Image size 240x240, Slice 104 of 155, Brain
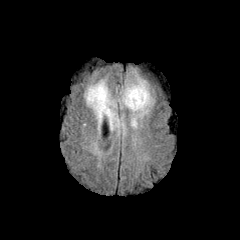
FLAIR magnetic resonance.
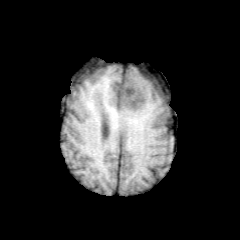
Same slice, T1-weighted MRI.
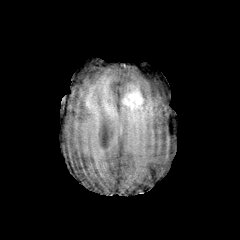
Same slice, post-contrast T1-weighted MR.
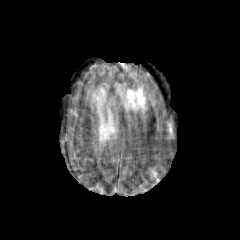
T2-weighted MR.
3 edema regions are located at 132 80 151 114, 120 85 131 104, 86 82 119 134. The enhancing tumor is at 122 86 143 111.